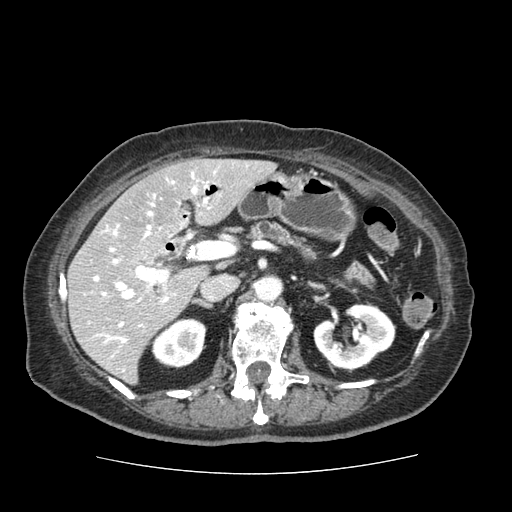 CT slice

<segmentation>
  <pancreas>x1=250 y1=222 x2=315 y2=261</pancreas>
</segmentation>